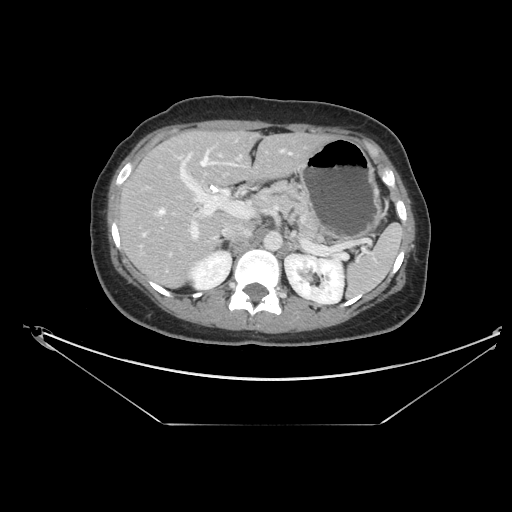 Abdomen | CT image
- pancreas: (259, 182, 320, 237)